FLAIR MR.
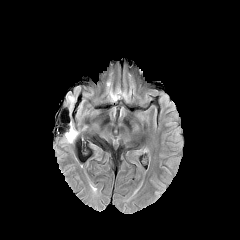
T1-weighted MR image.
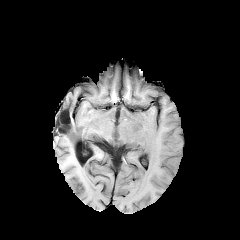
Post-contrast T1-weighted MR.
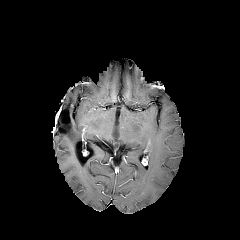
T2-weighted MRI.
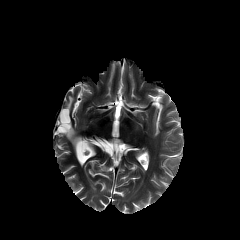
Brain
2 edema regions appear at {"x1": 62, "y1": 121, "x2": 79, "y2": 145}, {"x1": 67, "y1": 95, "x2": 75, "y2": 112}.